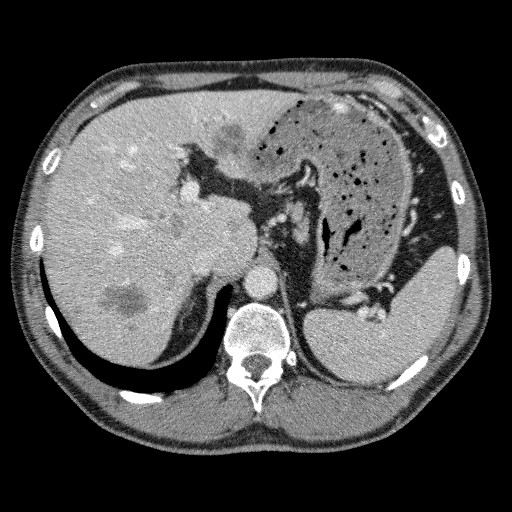

CT image. Liver.

Liver lesion = x1=97 y1=282 x2=150 y2=317, x1=124 y1=322 x2=138 y2=332, x1=209 y1=122 x2=248 y2=169, x1=225 y1=218 x2=243 y2=234, x1=139 y1=207 x2=185 y2=237, x1=72 y1=305 x2=82 y2=315, x1=161 y1=271 x2=177 y2=290.
Liver = x1=217 y1=162 x2=245 y2=177, x1=44 y1=89 x2=296 y2=364.